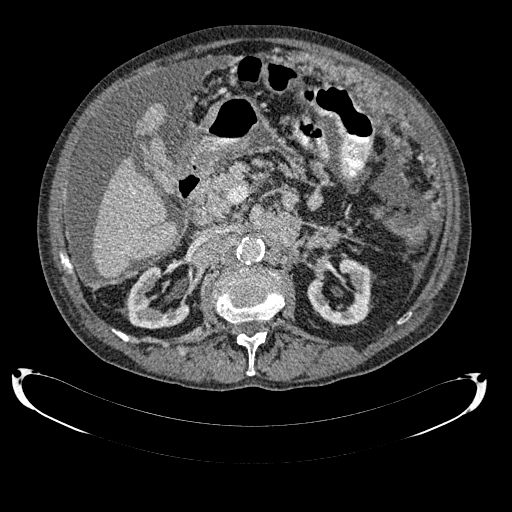 CT | 512x512 px

Liver — 135 103 165 133, 93 155 177 279, 150 137 165 160.
Kidney — 127 267 188 328, 308 256 370 324.